FLAIR MRI.
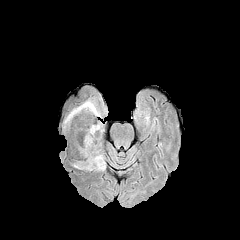
T1-weighted MR.
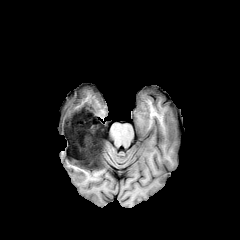
Post-contrast T1-weighted MRI.
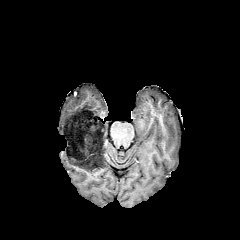
T2-weighted MR.
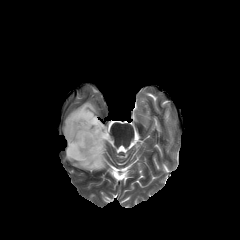
Head
edema:
  - (72, 99, 99, 116)
  - (72, 156, 106, 170)
non-enhancing_tumor_core:
  - (65, 106, 104, 169)